Brain. Slice 53 of 155.
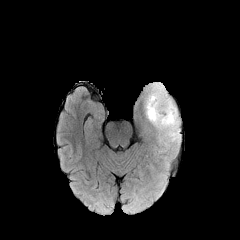
FLAIR MR.
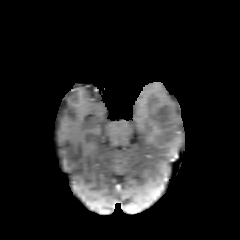
T1-weighted MRI.
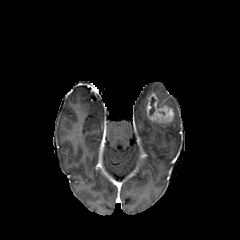
Same slice, post-contrast T1-weighted MRI.
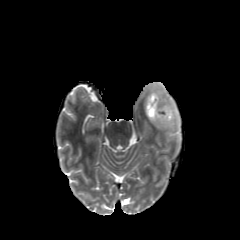
T2-weighted MR image of the same slice.
non-enhancing tumor core: bbox=[150, 97, 155, 114] | edema: bbox=[144, 82, 181, 146] | enhancing tumor: bbox=[146, 93, 174, 123]